CT; Image width 487 mm; 512x512; Abdomen
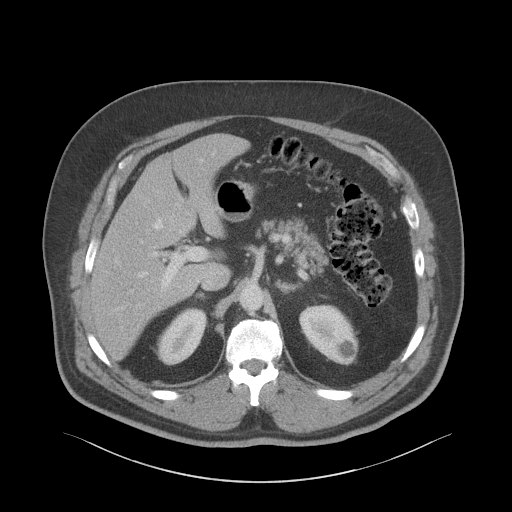 liver:
  - x1=92 y1=135 x2=242 y2=352
kidney:
  - x1=300 y1=306 x2=356 y2=363
  - x1=159 y1=309 x2=205 y2=363